Abdomen. Image size 512x512. CT. Slice index 50.
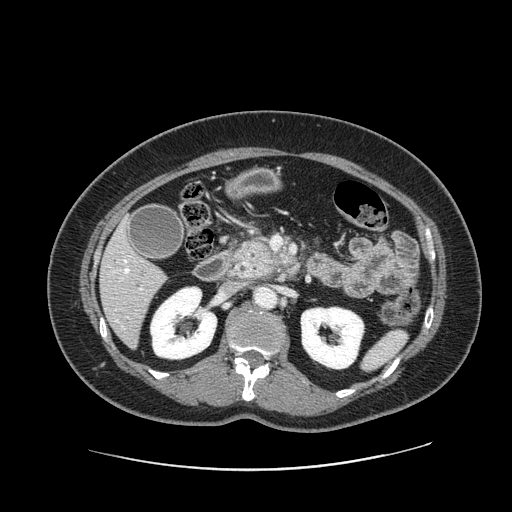
The pancreatic tumor is at rect(241, 243, 269, 267). The pancreas is located at rect(233, 239, 285, 279).